Abdomen. Image size 512x512. CT.

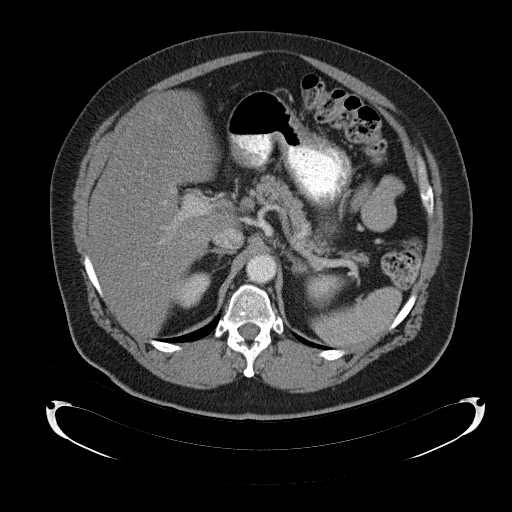 spleen:
  - (312,288,400,346)